Field of view 477 mm wide, 3.00 mm slice spacing | Computed tomography

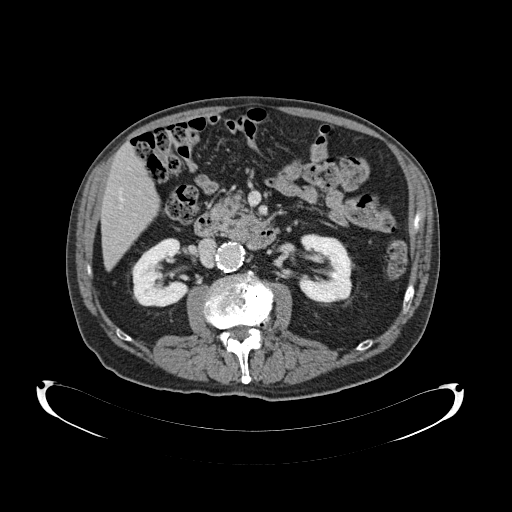
pancreas:
  - 212, 190, 259, 244